Slice 16/37 | Medial temporal lobe | Image width 36 mm | MRI | 36x48 px 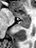
The posterior hippocampus is at (left=18, top=19, right=29, bottom=28). The anterior hippocampus is bounded by (left=14, top=12, right=29, bottom=19).